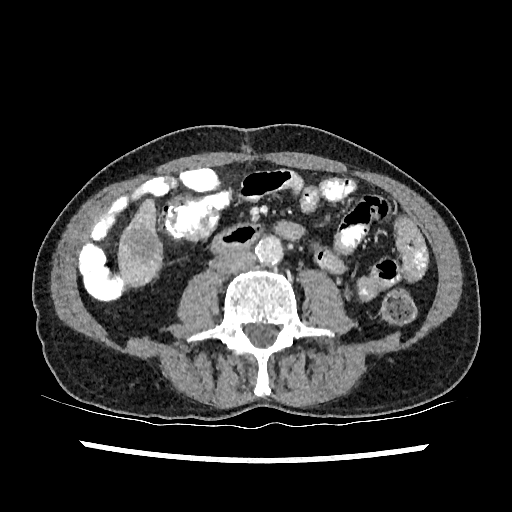

CT image

liver:
  - bbox(119, 199, 161, 284)
hepatic_lesion:
  - bbox(126, 226, 160, 259)